Slice 100/155.
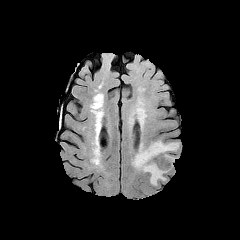
FLAIR MR image.
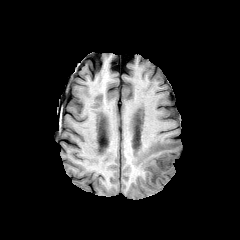
T1-weighted MRI of the same slice.
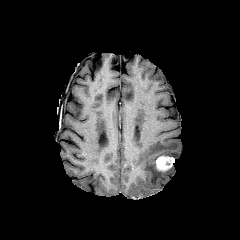
Same slice, post-contrast T1-weighted magnetic resonance.
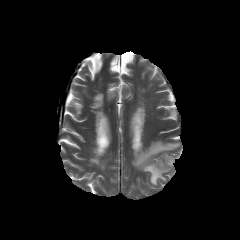
Same slice, T2-weighted MR.
{"edema": ["<box>132,141,178,185</box>"], "enhancing_tumor": ["<box>155,155,174,172</box>"]}